Head | Field of view 240x240 mm
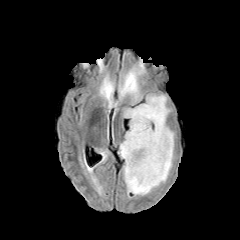
FLAIR MRI.
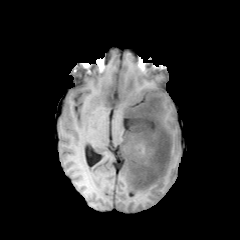
T1-weighted MRI.
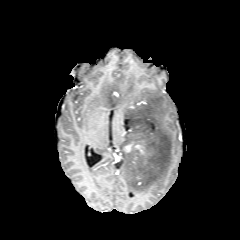
Same slice, post-contrast T1-weighted MR.
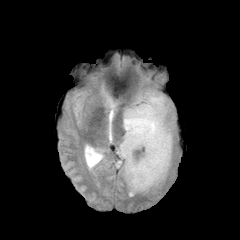
Same slice, T2-weighted MR.
The enhancing tumor is located at left=124, top=142, right=141, bottom=151. 6 edema regions are bounded by left=124, top=66, right=175, bottom=195; left=100, top=84, right=116, bottom=106; left=119, top=134, right=145, bottom=145; left=124, top=109, right=131, bottom=118; left=132, top=144, right=149, bottom=161; left=118, top=153, right=131, bottom=195. The non-enhancing tumor core is at left=118, top=96, right=171, bottom=193.